Head. Image size 240x240.
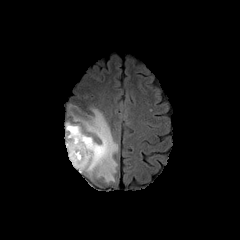
FLAIR MRI.
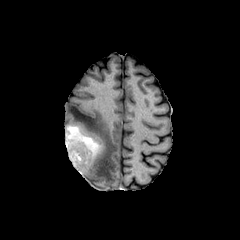
T1-weighted MR.
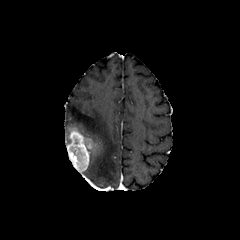
Post-contrast T1-weighted magnetic resonance.
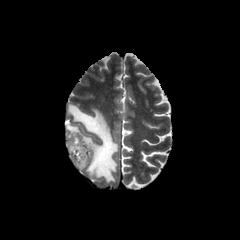
T2-weighted MR of the same slice.
The edema is at box=[69, 105, 117, 182]. 3 non-enhancing tumor core regions are bounded by box=[69, 145, 83, 161]; box=[83, 137, 102, 162]; box=[67, 126, 80, 138]. The enhancing tumor is located at box=[67, 132, 89, 172].